Slice 57 of 137. Image width 298 mm. CT. 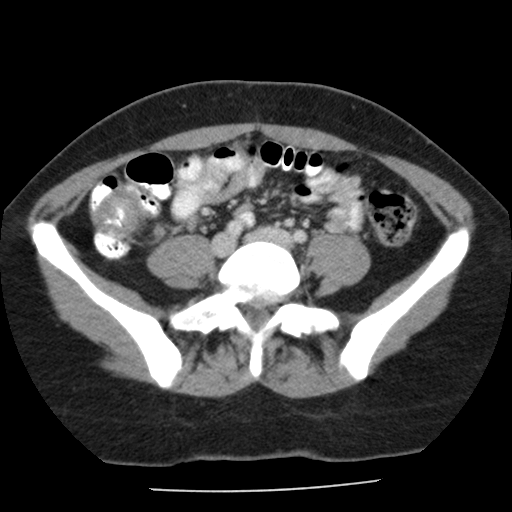 Colon tumor — bbox=[91, 190, 148, 238].